Slice 550/647; CT scan slice

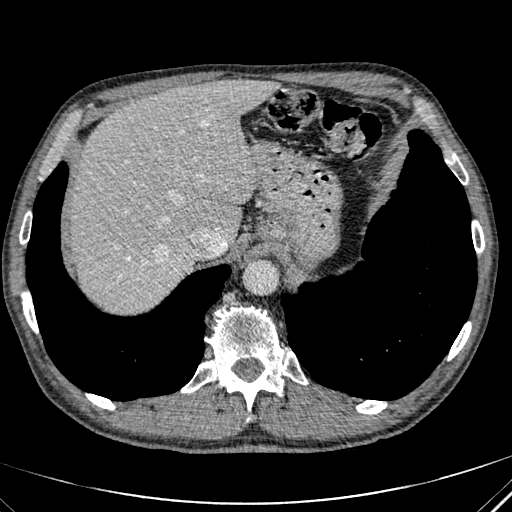
Liver: bounding box [71,80,278,312].